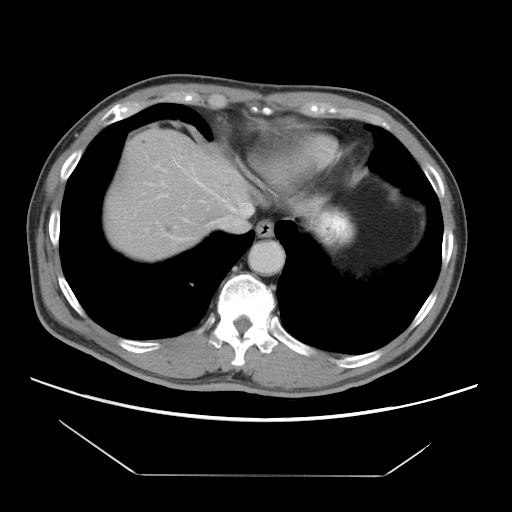
Computed tomography

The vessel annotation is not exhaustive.
{"hepatic_vessel": ["(200,201,203,201)", "(215,203,251,231)", "(155,165,165,171)", "(228,206,235,210)", "(194,179,215,194)"]}